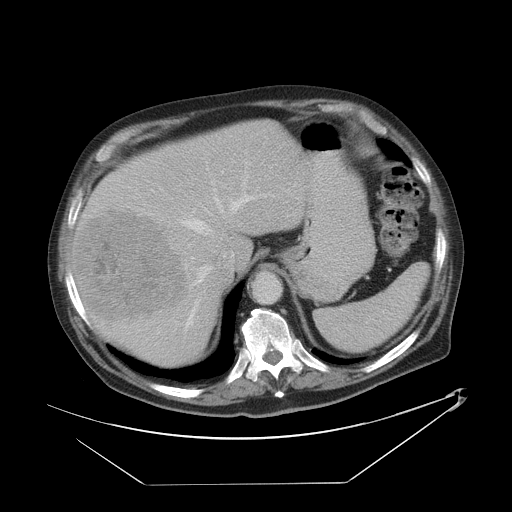
CT. Image size 512x512. Abdomen. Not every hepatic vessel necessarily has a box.
Liver tumor = <bbox>75, 206, 192, 323</bbox>.
Hepatic vessel = <bbox>210, 180, 215, 184</bbox>, <bbox>184, 308, 195, 330</bbox>, <bbox>195, 300, 198, 305</bbox>, <bbox>181, 203, 211, 234</bbox>, <bbox>230, 196, 253, 212</bbox>, <bbox>221, 169, 223, 173</bbox>, <bbox>190, 183, 191, 186</bbox>, <bbox>192, 266, 211, 285</bbox>, <bbox>213, 194, 224, 218</bbox>, <bbox>178, 219, 180, 220</bbox>.